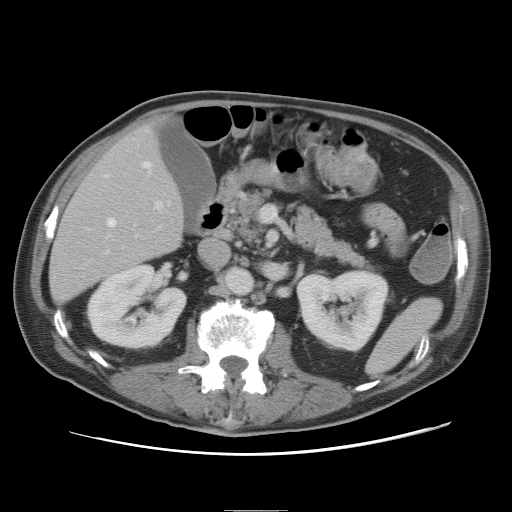
Computed tomography. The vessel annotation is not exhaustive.
8 hepatic vessel regions are located at (left=107, top=251, right=108, bottom=253), (left=169, top=202, right=170, bottom=204), (left=156, top=202, right=162, bottom=208), (left=144, top=162, right=151, bottom=174), (left=105, top=175, right=108, bottom=177), (left=145, top=126, right=150, bottom=131), (left=108, top=219, right=116, bottom=226), (left=157, top=228, right=159, bottom=229).